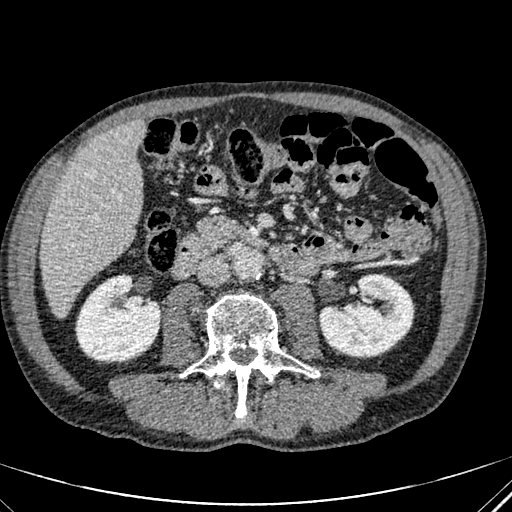 Image size 512x512. CT. Abdomen.
kidney:
  - (76, 276, 159, 360)
  - (320, 275, 412, 355)
liver:
  - (40, 120, 143, 316)